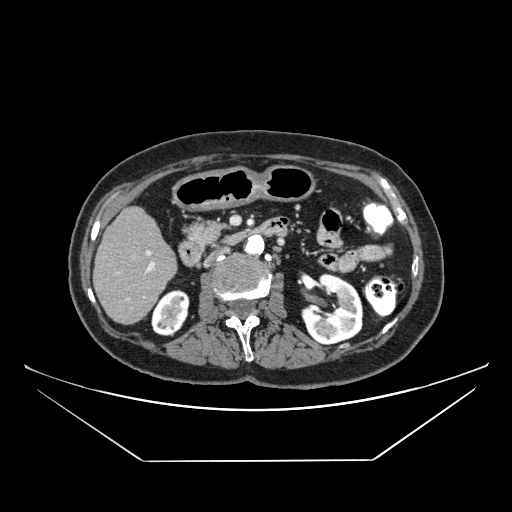

Computed tomography.
Pancreas: bounding box l=181, t=219, r=232, b=248.